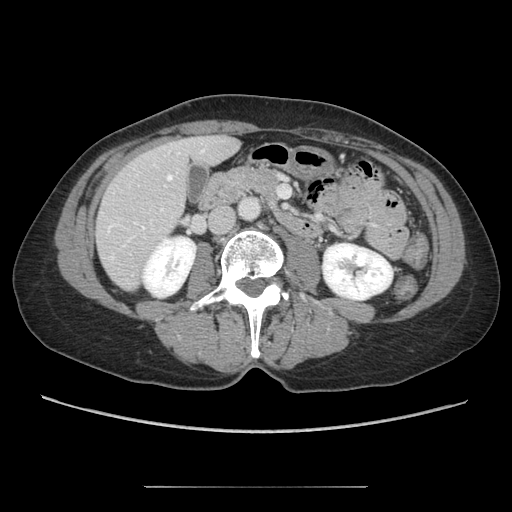

CT image
pancreas:
  - [220, 165, 280, 212]